Slice index 114; Image size 240x240; Brain
FLAIR MR.
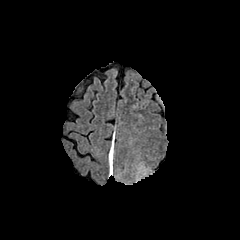
T1-weighted MR image.
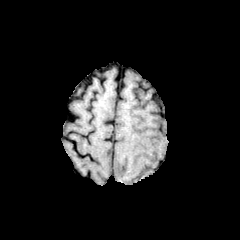
Post-contrast T1-weighted MR image.
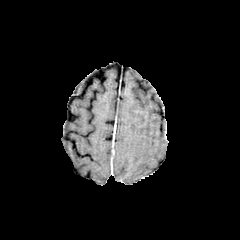
T2-weighted MRI.
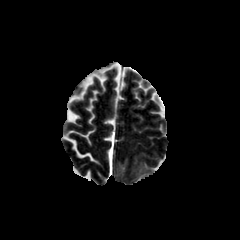
edema:
  - box(108, 144, 113, 175)